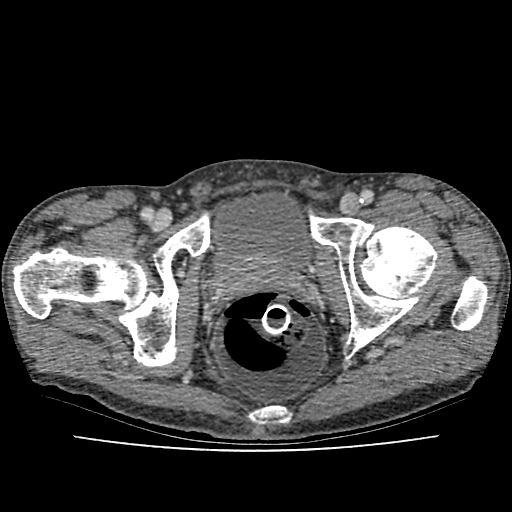 Computed tomography
Urinary bladder: rect(208, 190, 313, 278).